Hippocampus | Slice index 8 | 37x51 | MR 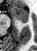 * anterior hippocampus: <box>12,7,27,21</box>